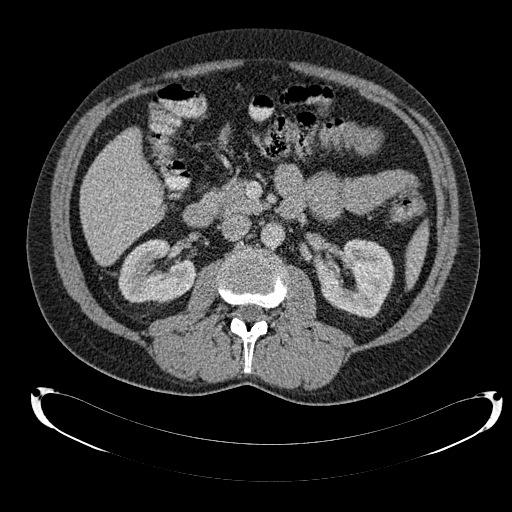
CT slice | 512x512 px

{"liver": ["l=79, t=129, r=162, b=265"], "kidney": ["l=316, t=240, r=393, b=317", "l=119, t=240, r=195, b=301"]}